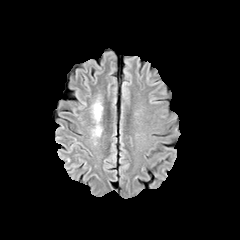
FLAIR MR.
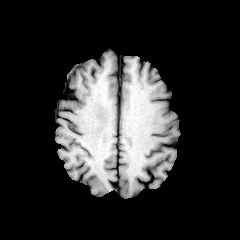
T1-weighted MR image.
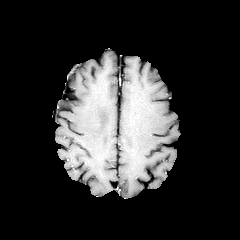
Post-contrast T1-weighted MRI.
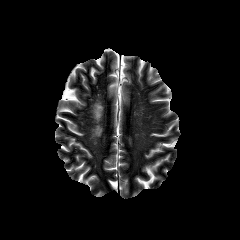
T2-weighted MRI.
• edema: (x1=90, y1=94, x2=103, y2=143)